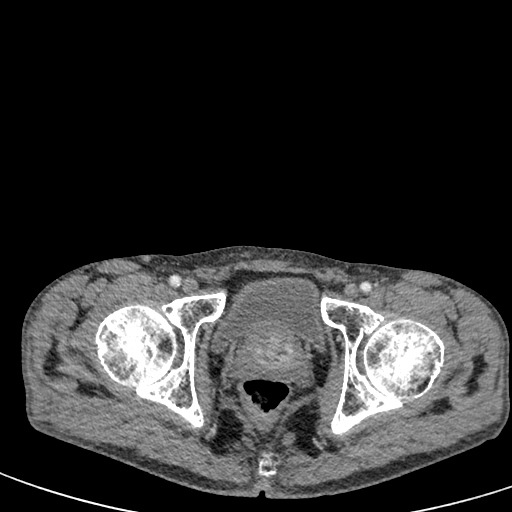
CT image, 512x512 px, Lower abdomen
<segmentation>
  <urinary_bladder><box>211,276,326,353</box></urinary_bladder>
</segmentation>